Slice index 403, 512x512, Computed tomography, Image width 378 mm 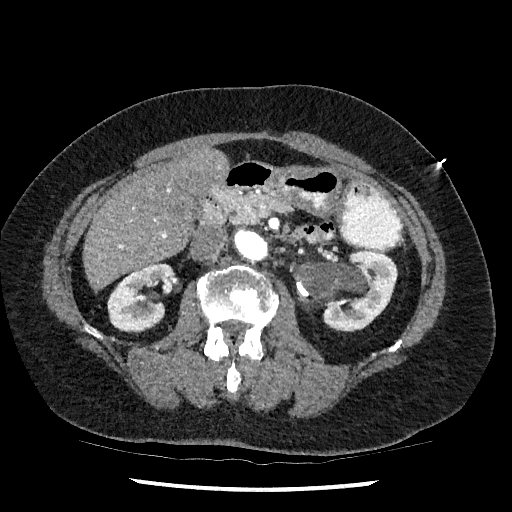

The liver appears at x1=83 y1=149 x2=228 y2=290. 2 kidney regions appear at x1=108 y1=264 x2=176 y2=331, x1=324 y1=250 x2=396 y2=330.